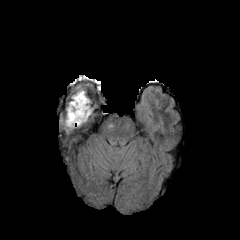
FLAIR MR.
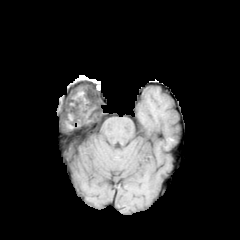
T1-weighted MR image.
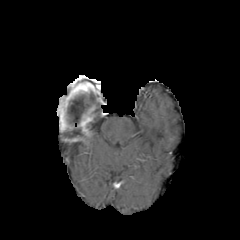
Post-contrast T1-weighted MRI of the same slice.
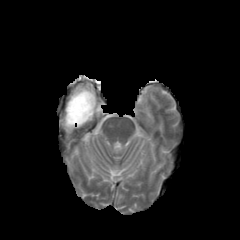
T2-weighted MRI.
{
  "non-enhancing_tumor_core": [
    "x1=67, y1=100, x2=87, y2=125"
  ],
  "edema": [
    "x1=68, y1=85, x2=91, y2=114",
    "x1=64, y1=120, x2=76, y2=128"
  ]
}